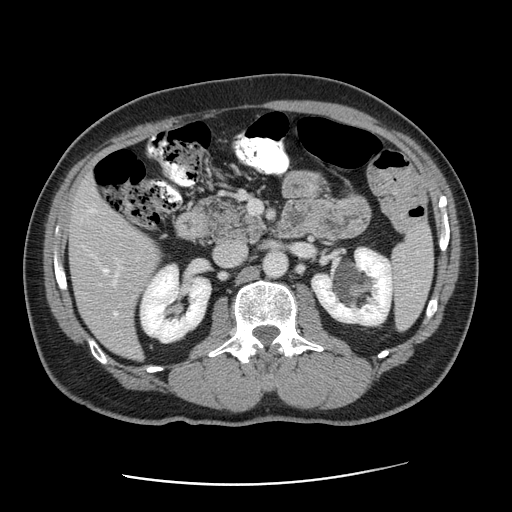
Abdomen. CT slice. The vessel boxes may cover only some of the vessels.
{
  "hepatic_vessel": [
    "114 282 115 284",
    "115 312 116 315",
    "104 269 107 272",
    "88 210 92 211"
  ]
}